FLAIR MR image.
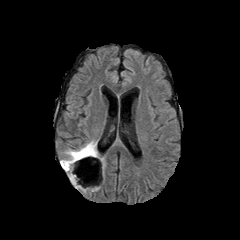
T1-weighted MRI.
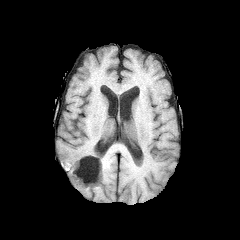
Post-contrast T1-weighted MR.
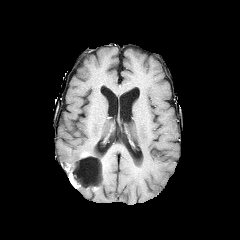
T2-weighted MRI.
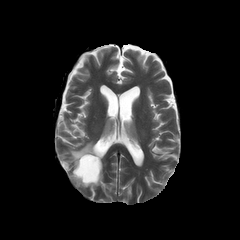
Brain
The edema appears at (60, 140, 97, 187). The non-enhancing tumor core lies within (79, 145, 97, 159).